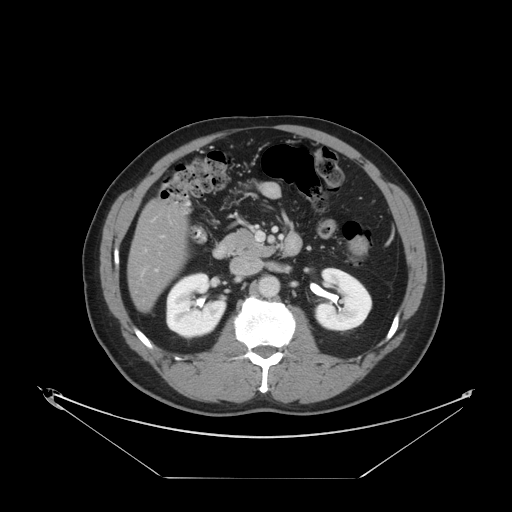
Computed tomography; Abdomen

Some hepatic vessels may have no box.
3 hepatic vessel regions are located at region(161, 235, 163, 237); region(155, 269, 157, 270); region(152, 219, 154, 221).